Computed tomography, Slice index 70, Lower abdomen
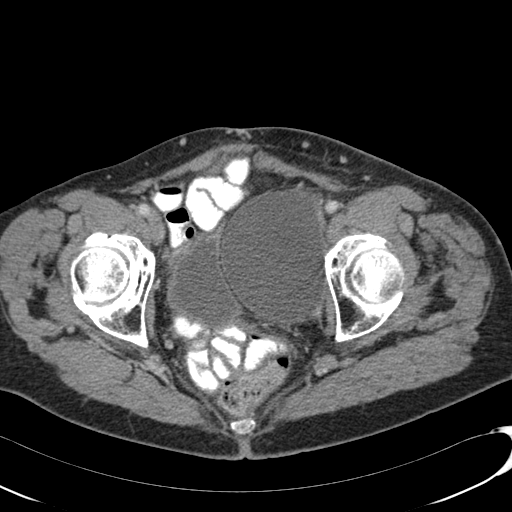 Urinary bladder = 165,215,246,329; 195,165,224,177.